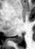

35x49; Magnetic resonance
The posterior hippocampus appears at rect(12, 35, 22, 43).